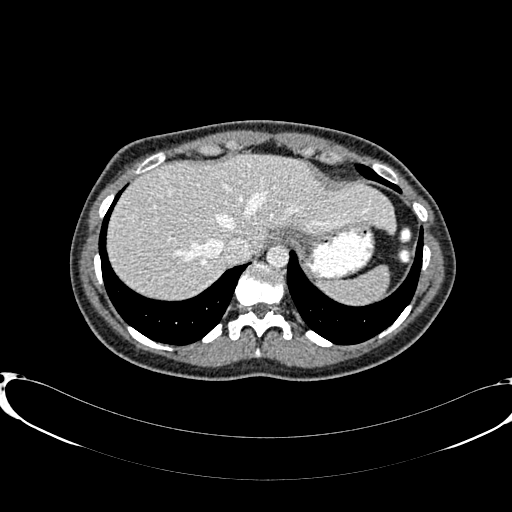 CT, Abdomen
The liver appears at (107, 154, 395, 298).